Image size 512x512, CT scan slice 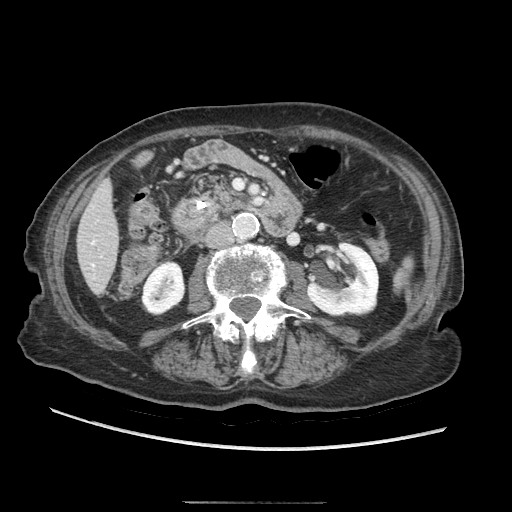 The pancreas is bounded by {"x1": 196, "y1": 181, "x2": 252, "y2": 215}.